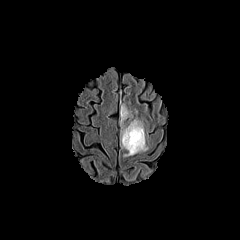
FLAIR MR.
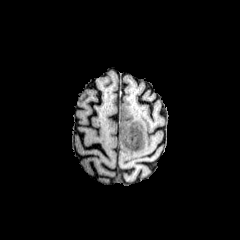
Same slice, T1-weighted magnetic resonance.
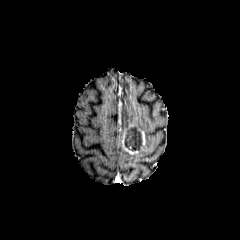
Post-contrast T1-weighted MR of the same slice.
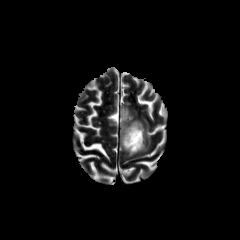
Same slice, T2-weighted magnetic resonance.
Brain, Image size 240x240
{"edema": ["[119,102,129,119]", "[130,120,143,129]"], "enhancing_tumor": ["[141,130,147,148]", "[121,130,145,154]"], "non-enhancing_tumor_core": ["[124,126,143,151]"]}